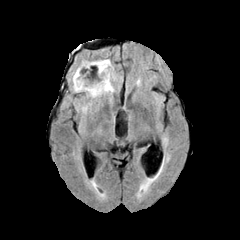
FLAIR MR image.
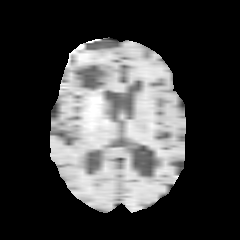
T1-weighted MR image of the same slice.
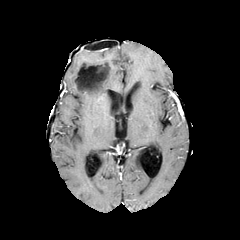
Post-contrast T1-weighted MR.
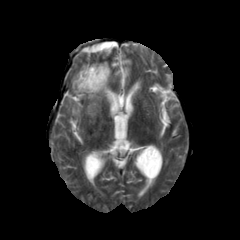
Same slice, T2-weighted MRI.
240x240 px, Head
non-enhancing_tumor_core:
  - (x1=78, y1=68, x2=107, y2=89)
edema:
  - (x1=70, y1=60, x2=121, y2=103)